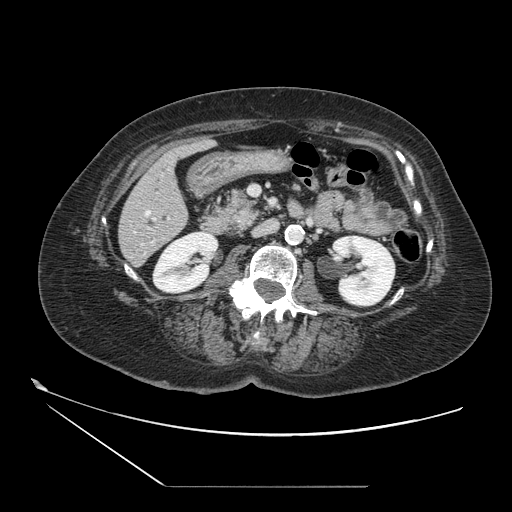

CT image
The pancreas is located at [211,190,259,229]. The pancreatic tumor is located at [234,210,255,226].